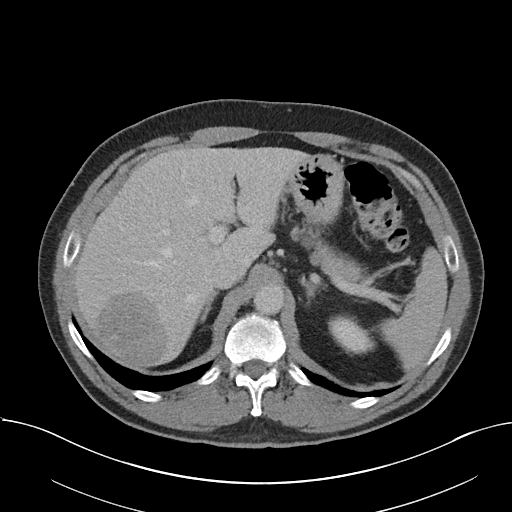 CT slice. Abdomen.

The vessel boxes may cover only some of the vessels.
Most prominent 15 of 19 hepatic vessel regions: [185,238,189,241], [244,251,256,264], [186,294,194,301], [163,222,168,223], [238,203,248,219], [163,248,172,256], [209,220,224,242], [173,261,176,263], [197,239,203,240], [196,294,203,296], [186,196,197,204], [223,244,226,256], [145,260,160,267], [120,227,123,229], [163,229,169,234].
Liver tumor: [97,292,167,364].